240x240 px. Slice index 100.
FLAIR MR.
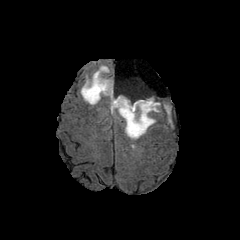
T1-weighted MR image.
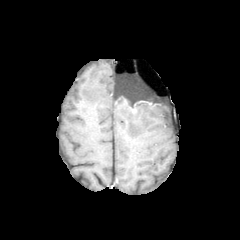
Post-contrast T1-weighted magnetic resonance.
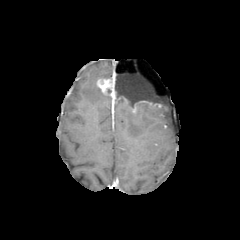
T2-weighted MRI.
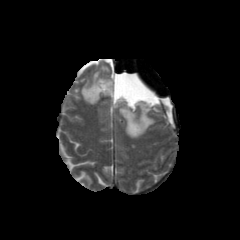
3 edema regions are located at l=114, t=71, r=119, b=93; l=80, t=63, r=111, b=111; l=114, t=99, r=160, b=138. The enhancing tumor is located at l=96, t=71, r=116, b=115. The non-enhancing tumor core lies within l=115, t=82, r=156, b=112.